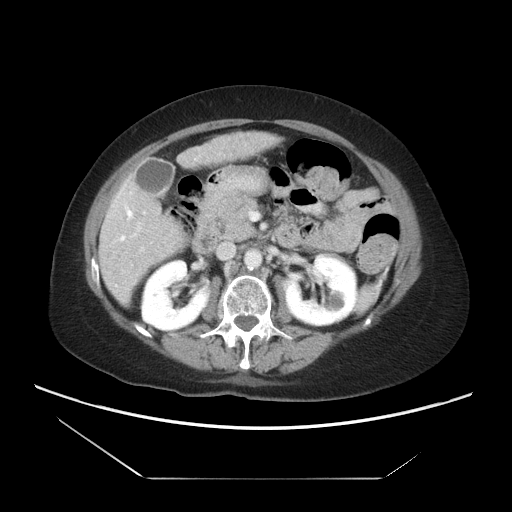
CT scan slice
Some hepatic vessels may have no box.
Hepatic vessel — box=[116, 236, 124, 240]; box=[126, 207, 132, 218]; box=[132, 234, 136, 236]; box=[143, 212, 145, 213].